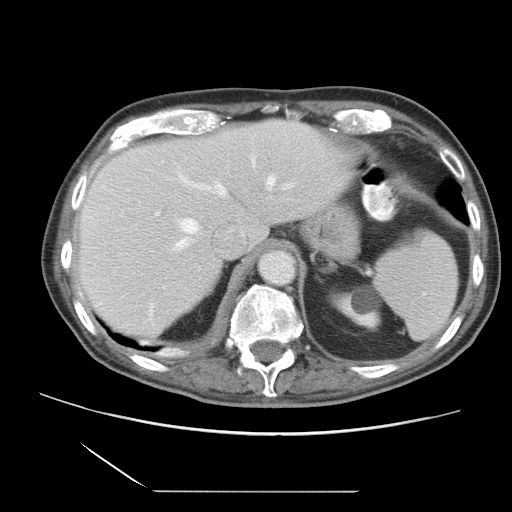 512x512 px; CT image
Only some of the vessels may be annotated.
hepatic vessel: x1=267 y1=176 x2=275 y2=186, x1=148 y1=303 x2=153 y2=315, x1=171 y1=218 x2=200 y2=251, x1=155 y1=211 x2=159 y2=215, x1=178 y1=173 x2=225 y2=195, x1=252 y1=156 x2=255 y2=165, x1=286 y1=184 x2=291 y2=188